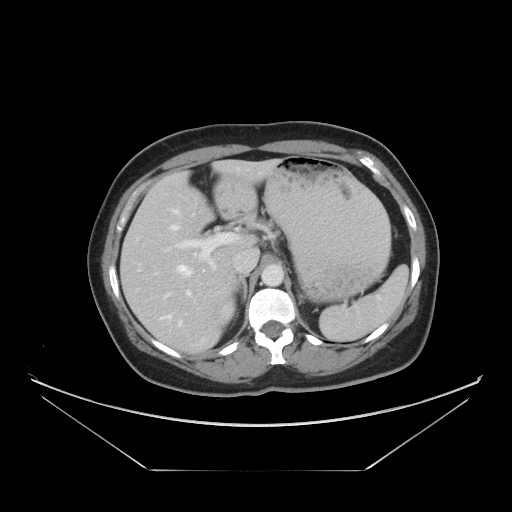 CT scan slice | Liver | Image size 512x512
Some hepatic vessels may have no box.
hepatic_vessel:
  - l=180, t=267, r=184, b=270
  - l=178, t=241, r=199, b=246
  - l=184, t=271, r=190, b=274
  - l=200, t=248, r=214, b=268